FLAIR MRI.
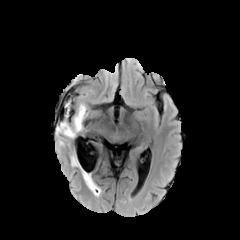
T1-weighted MR image.
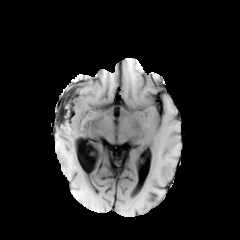
Post-contrast T1-weighted MRI.
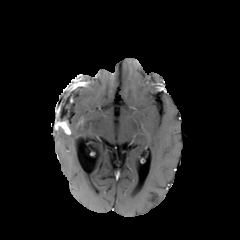
T2-weighted MR image.
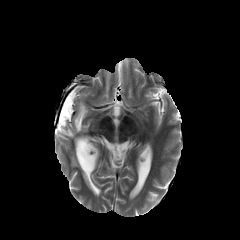
Head
The enhancing tumor is bounded by bbox=[56, 120, 70, 133]. 3 edema regions are located at bbox=[56, 101, 87, 139]; bbox=[71, 154, 79, 166]; bbox=[81, 169, 100, 195].